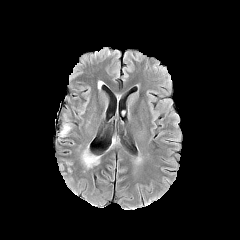
FLAIR MR image.
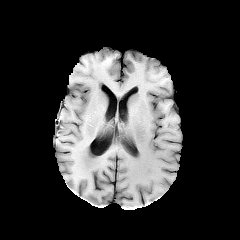
T1-weighted MRI.
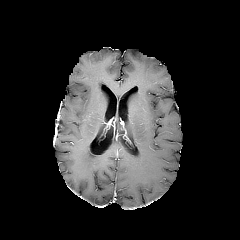
Post-contrast T1-weighted magnetic resonance of the same slice.
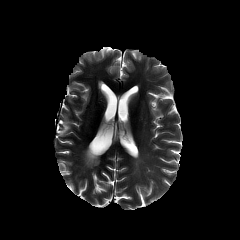
Same slice, T2-weighted MRI.
The edema is located at box(83, 149, 99, 167).